FLAIR MRI.
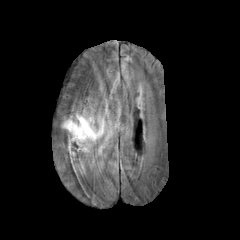
T1-weighted MRI.
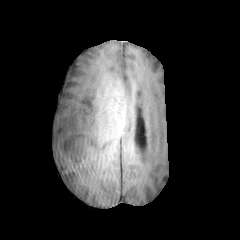
Post-contrast T1-weighted MR image.
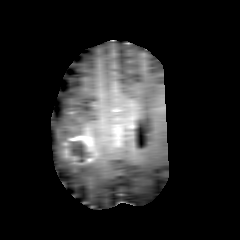
T2-weighted MR image.
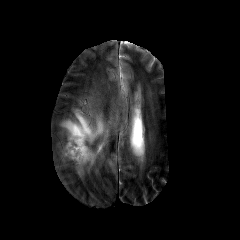
Head
Enhancing tumor at region(70, 137, 95, 151).
Non-enhancing tumor core at region(65, 140, 96, 165).
Edema at region(61, 110, 104, 141).